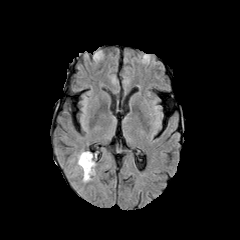
FLAIR MR image.
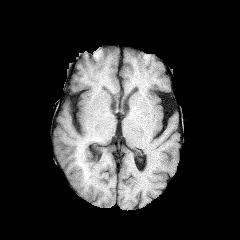
T1-weighted MR image.
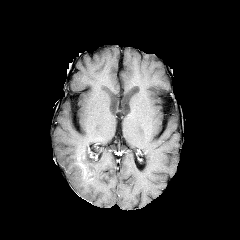
Post-contrast T1-weighted MR image of the same slice.
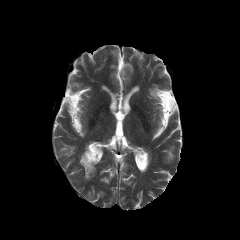
T2-weighted MR.
240x240
non-enhancing tumor core: l=82, t=153, r=95, b=170 | enhancing tumor: l=79, t=152, r=88, b=176 | edema: l=77, t=161, r=96, b=181